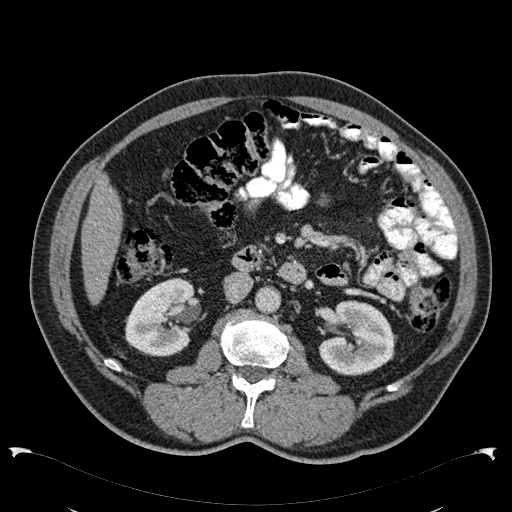

512x512 px. Computed tomography. Kidney at (125, 278, 198, 355), (319, 301, 394, 375).
Liver at (82, 175, 122, 304).